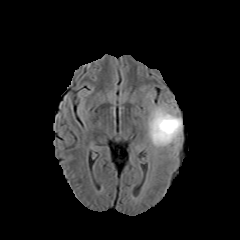
FLAIR MR.
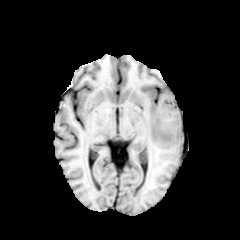
T1-weighted MRI of the same slice.
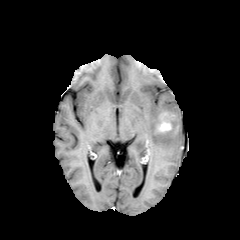
Post-contrast T1-weighted MR of the same slice.
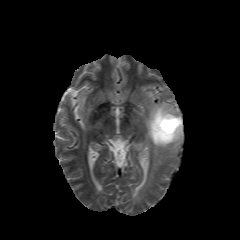
T2-weighted MRI of the same slice.
240x240 px. Head.
<segmentation>
  <edema>140, 94, 183, 155</edema>
  <non-enhancing_tumor_core>154, 117, 179, 139</non-enhancing_tumor_core>
</segmentation>